Slice 64 of 155. Field of view 240 mm wide, 1.00 mm slice spacing.
FLAIR MR.
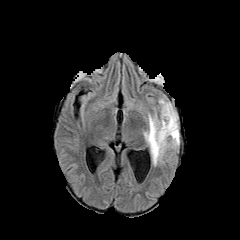
T1-weighted MR image.
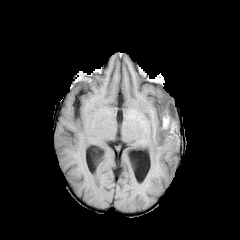
Post-contrast T1-weighted MR.
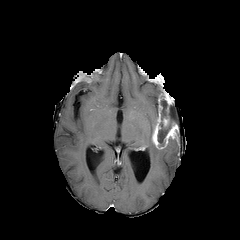
T2-weighted MR.
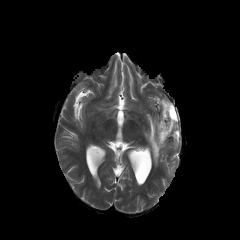
The edema appears at {"x1": 143, "y1": 100, "x2": 179, "y2": 166}. The non-enhancing tumor core lies within {"x1": 157, "y1": 100, "x2": 177, "y2": 145}. 3 enhancing tumor regions are bounded by {"x1": 151, "y1": 117, "x2": 167, "y2": 148}, {"x1": 158, "y1": 94, "x2": 173, "y2": 111}, {"x1": 164, "y1": 122, "x2": 178, "y2": 144}.